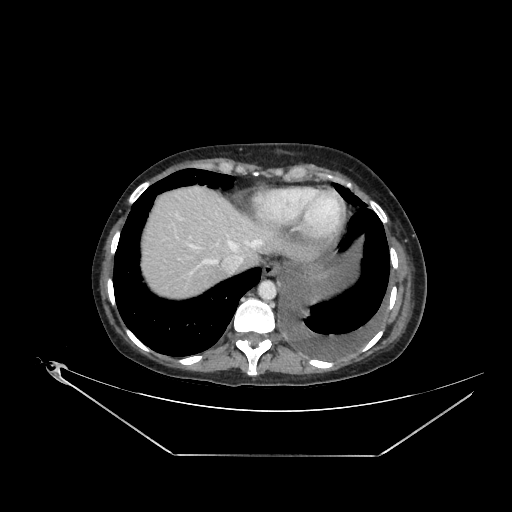
Computed tomography.

The liver is at box=[145, 187, 284, 298].